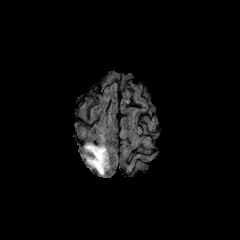
FLAIR MRI.
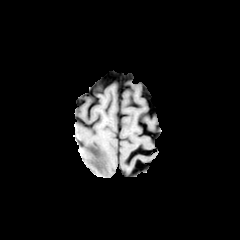
T1-weighted MR image.
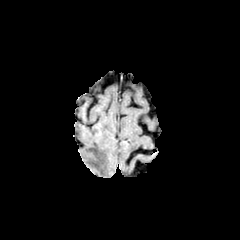
Same slice, post-contrast T1-weighted MR image.
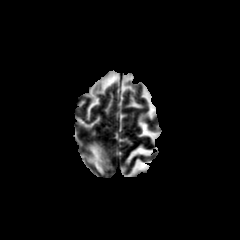
Same slice, T2-weighted MR image.
Head
Findings:
• edema: box(85, 143, 110, 174)